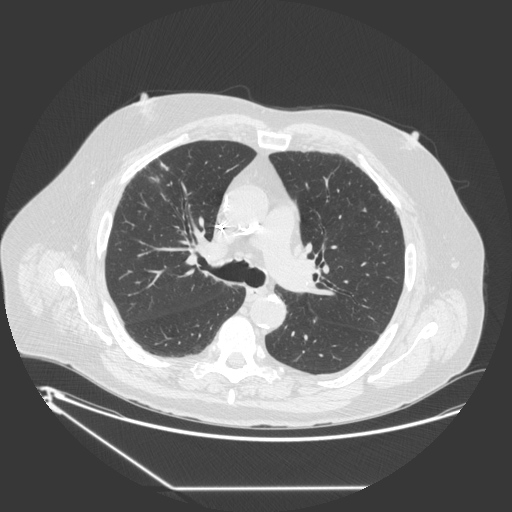 CT slice. Lung.
Lung tumor — region(156, 160, 168, 170); region(142, 172, 162, 182).